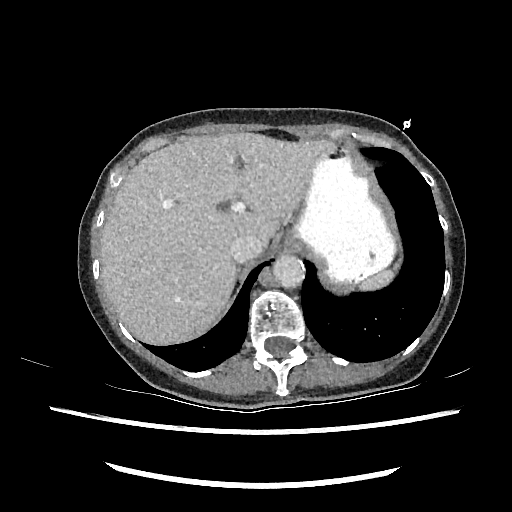 Computed tomography
liver:
  - 102, 133, 329, 342